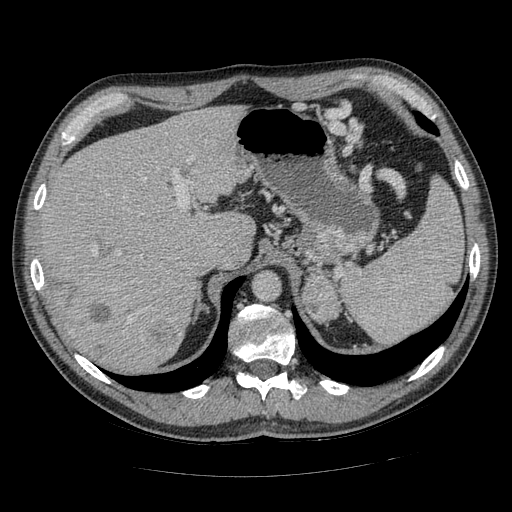

CT scan slice
Pancreatic tumor: bbox(302, 272, 339, 321).